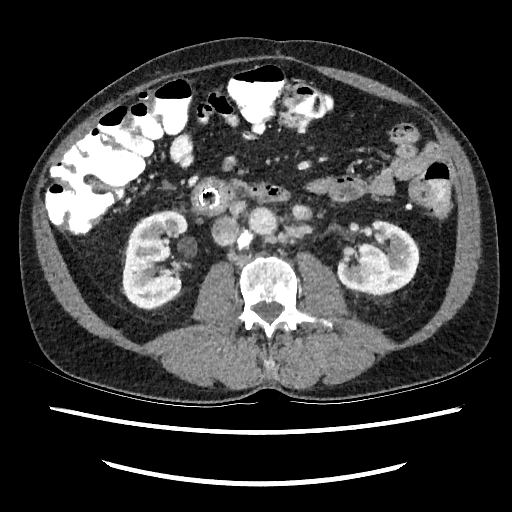
Abdomen, 512x512 px, CT image
* kidney: [x1=338, y1=222, x2=418, y2=294], [x1=123, y1=212, x2=186, y2=307]